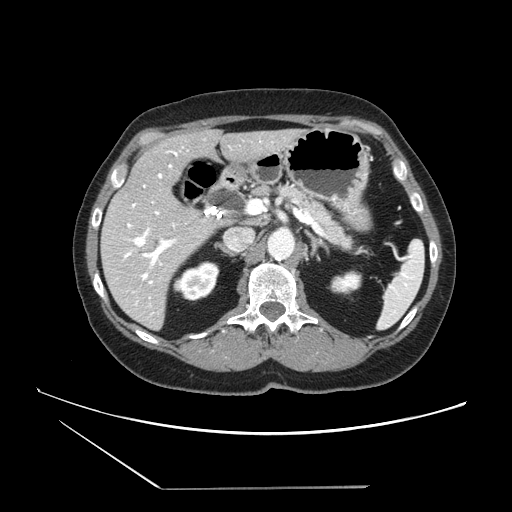
CT image
<segmentation>
  <pancreas>(278, 186, 352, 248)</pancreas>
</segmentation>